Image width 350 mm. Computed tomography. Abdomen. 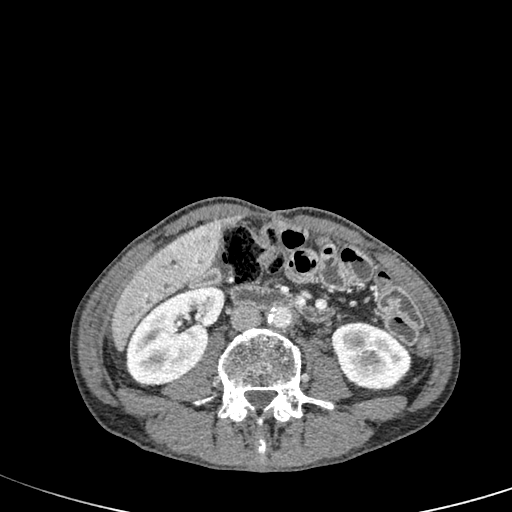

Focal liver lesion: bounding box x1=224 y1=216 x2=239 y2=224.
Kidney: bounding box x1=127 y1=287 x2=223 y2=384, x1=332 y1=323 x2=409 y2=388.
Liver: bounding box x1=113 y1=219 x2=224 y2=350.